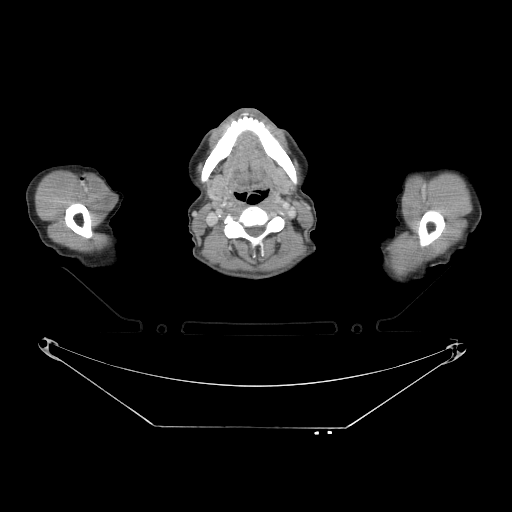

Computed tomography
Segmented structures:
- bone: (65,203,92,237), (418,210,444,246), (224,206,283,250), (202,113,296,183)